CT scan slice, Abdomen 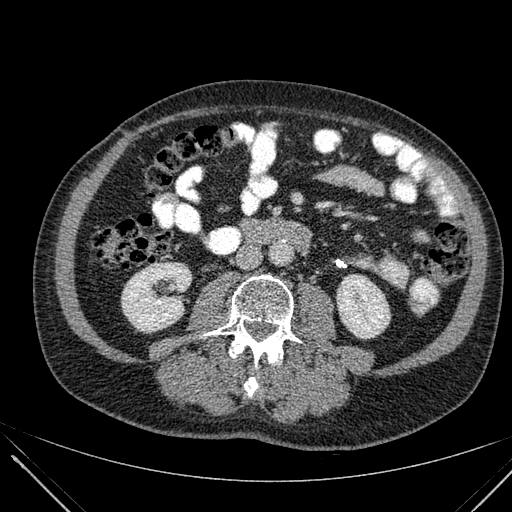
Kidney at (337, 275, 389, 338), (122, 263, 191, 331).